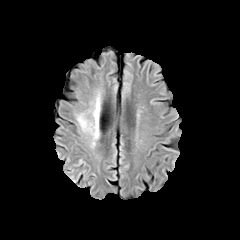
FLAIR magnetic resonance.
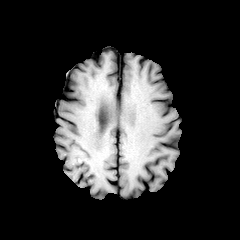
T1-weighted MRI.
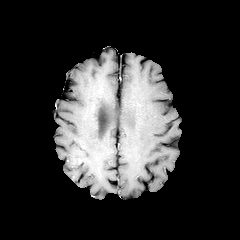
Same slice, post-contrast T1-weighted magnetic resonance.
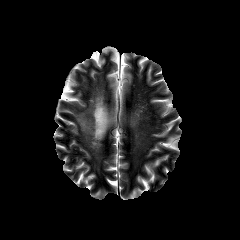
T2-weighted MRI.
Edema = region(76, 90, 101, 148).